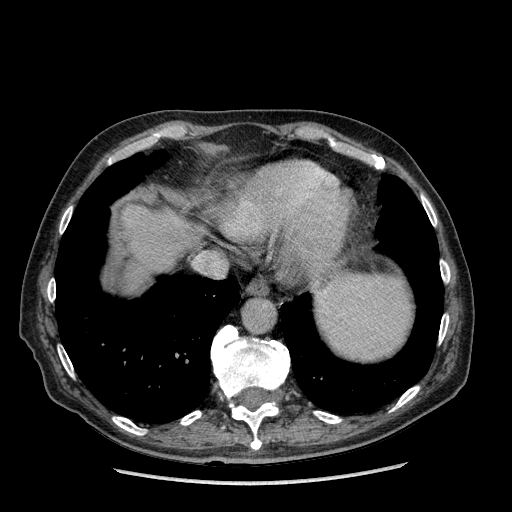
Abdomen. CT slice. <segmentation>
  <liver>123, 206, 203, 278</liver>
</segmentation>